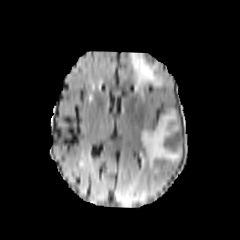
FLAIR MR.
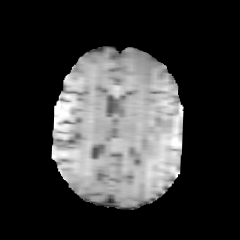
T1-weighted magnetic resonance of the same slice.
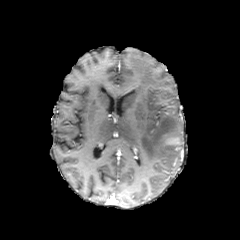
Post-contrast T1-weighted MRI.
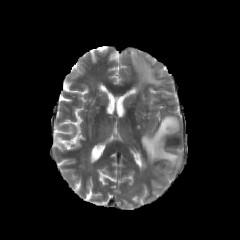
T2-weighted MR.
Head.
<segmentation>
  <edema>[128,52,163,98], [141,109,182,168]</edema>
</segmentation>